CT. 512x512 px.
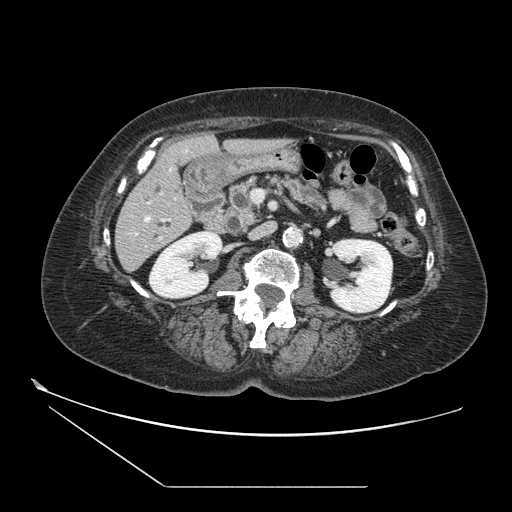
- pancreas: bbox=[267, 177, 325, 210]; bbox=[230, 182, 254, 216]
- pancreatic tumor: bbox=[240, 213, 254, 225]